Brain, 240x240
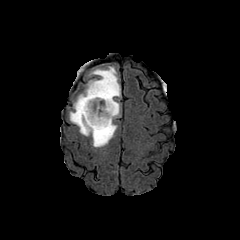
FLAIR MR image.
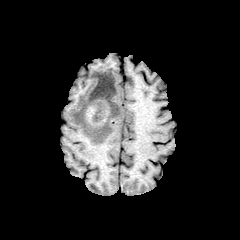
Same slice, T1-weighted MR image.
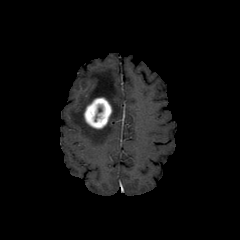
Same slice, post-contrast T1-weighted magnetic resonance.
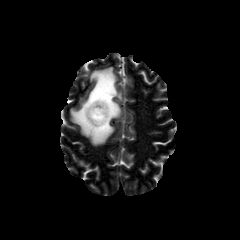
T2-weighted MR.
The enhancing tumor is located at (83,97,112,129). The edema appears at (69,66,121,147).